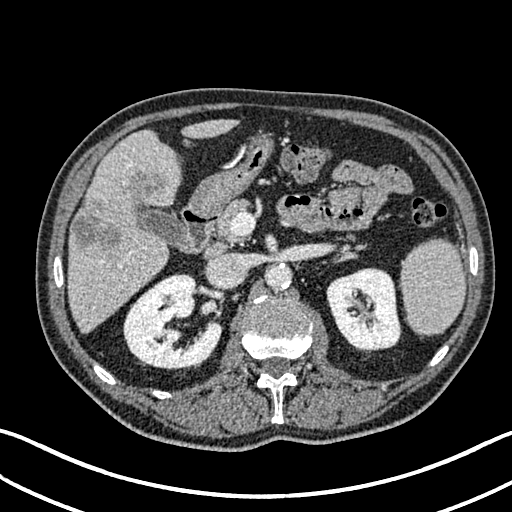 512x512 | Computed tomography
Focal liver lesion: bounding box box=[72, 203, 121, 250]; box=[129, 171, 164, 198].
Kidney: bounding box box=[327, 269, 399, 349]; box=[202, 302, 214, 313]; box=[124, 275, 220, 368].
Liver: bounding box box=[183, 120, 236, 137]; box=[69, 130, 180, 332].